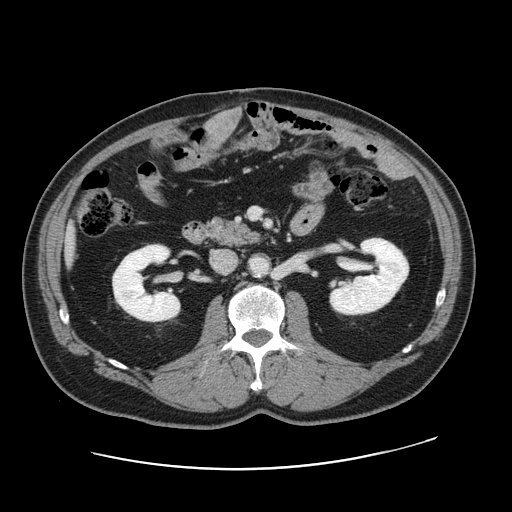

Liver; CT image; Image size 512x512
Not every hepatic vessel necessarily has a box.
Annotated regions:
* hepatic vessel: rect(66, 231, 73, 259)